Head; 240x240 px
FLAIR magnetic resonance.
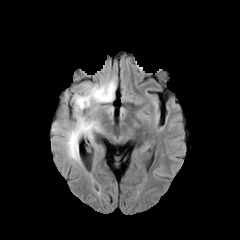
T1-weighted MR image.
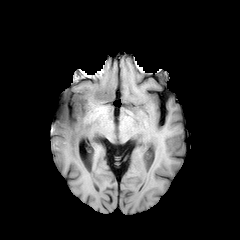
Post-contrast T1-weighted magnetic resonance.
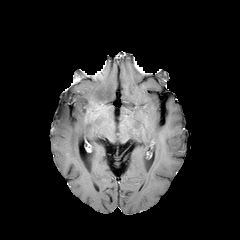
T2-weighted MR image.
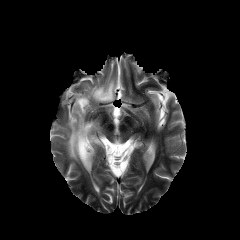
edema:
  - l=51, t=76, r=116, b=166
non-enhancing_tumor_core:
  - l=71, t=100, r=76, b=121